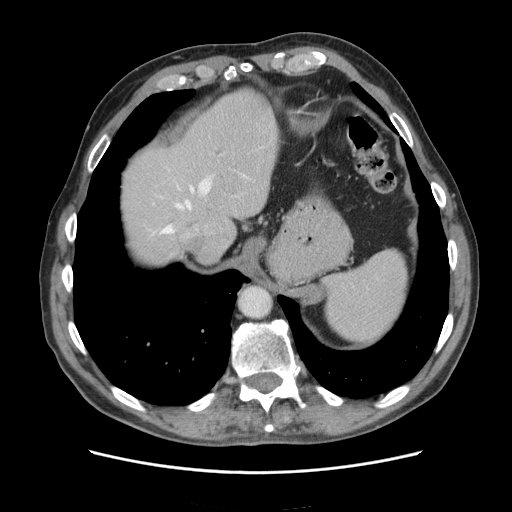

CT slice. Annotated regions:
* spleen: [x1=323, y1=250, x2=407, y2=342]